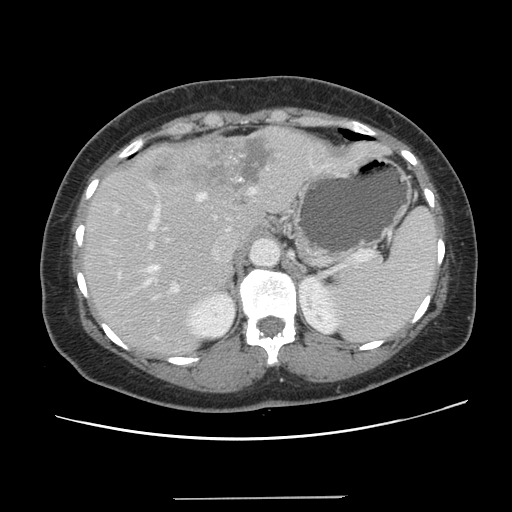 CT scan slice. Liver.

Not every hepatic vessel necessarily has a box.
Liver tumor at x1=145 y1=138 x2=270 y2=199.
Hepatic vessel at x1=153 y1=297 x2=155 y2=298, x1=250 y1=188 x2=256 y2=193, x1=119 y1=272 x2=119 y2=275, x1=146 y1=265 x2=158 y2=272, x1=145 y1=279 x2=155 y2=284, x1=149 y1=243 x2=152 y2=247, x1=149 y1=204 x2=159 y2=230, x1=197 y1=193 x2=205 y2=200, x1=156 y1=337 x2=157 y2=338, x1=116 y1=207 x2=118 y2=211, x1=170 y1=285 x2=178 y2=291.